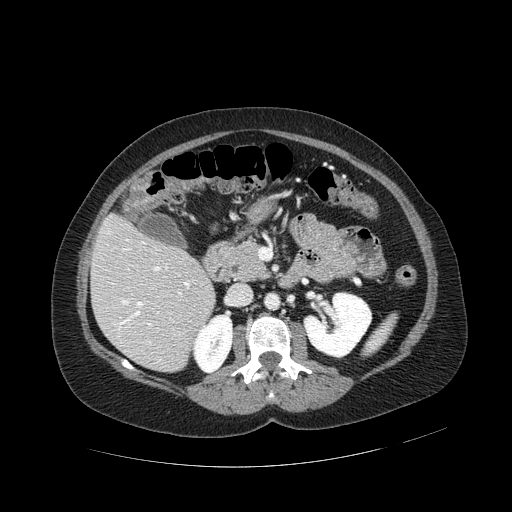
Image size 512x512, CT scan slice

Annotated regions:
* pancreas: x1=228, y1=242, x2=267, y2=281